Head | 240x240
FLAIR magnetic resonance.
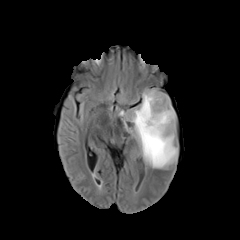
T1-weighted MR image.
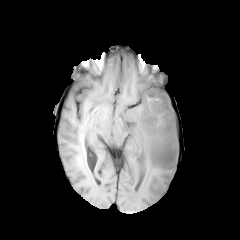
Post-contrast T1-weighted magnetic resonance.
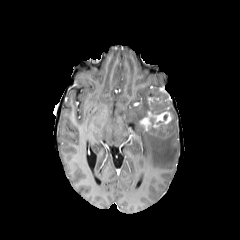
T2-weighted MR.
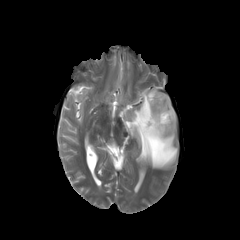
The edema appears at (left=116, top=87, right=178, bottom=170). The enhancing tumor is at (left=140, top=111, right=171, bottom=130). The non-enhancing tumor core appears at (left=138, top=88, right=174, bottom=131).